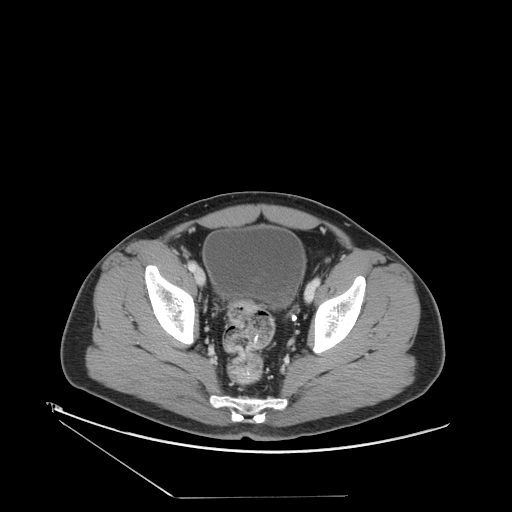

CT slice. Colon tumor: (229,319,243,327), (235,300,256,313).